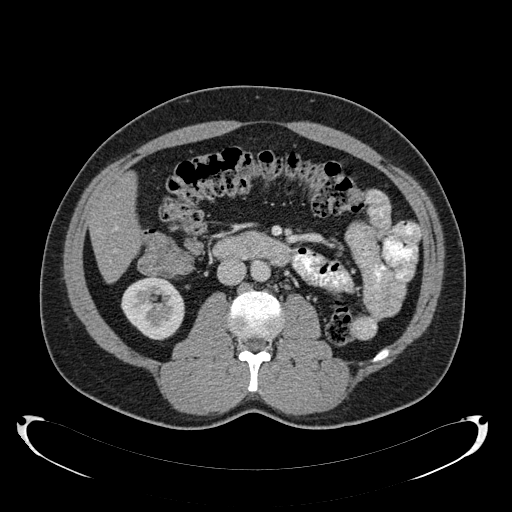

Liver, 512x512 px, CT image
{
  "kidney": [
    "[122,277,183,339]"
  ],
  "liver": [
    "[90,172,139,281]"
  ]
}